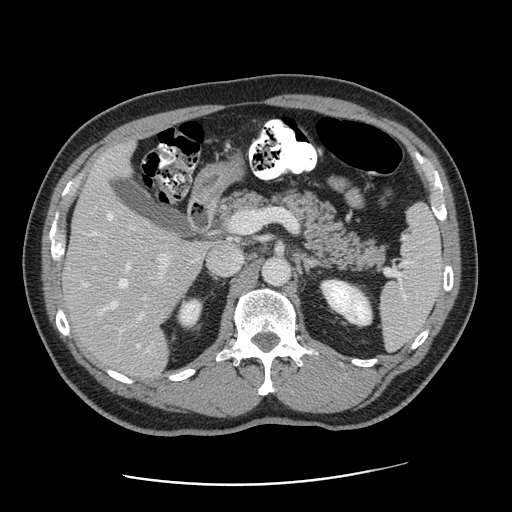
Liver. CT slice. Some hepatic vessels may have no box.
<segmentation>
  <hepatic_vessel>(108, 214, 112, 218), (100, 308, 106, 314), (108, 302, 117, 308), (203, 244, 243, 274), (127, 262, 130, 267), (158, 253, 169, 264), (137, 315, 142, 320), (138, 345, 139, 347), (84, 283, 87, 285), (120, 279, 127, 286), (231, 213, 250, 233)</hepatic_vessel>
  <liver_tumor>(83, 233, 107, 252)</liver_tumor>
</segmentation>